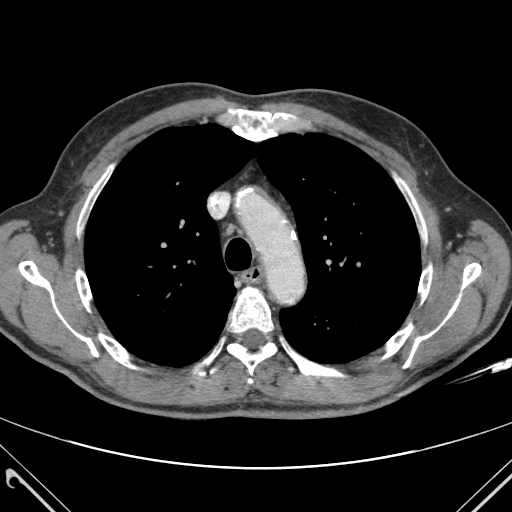

Computed tomography
14 bone regions appear at l=384, t=324, r=412, b=357; l=231, t=287, r=272, b=332; l=77, t=165, r=112, b=233; l=227, t=343, r=276, b=374; l=418, t=265, r=432, b=302; l=286, t=349, r=342, b=375; l=397, t=178, r=426, b=240; l=227, t=109, r=294, b=140; l=99, t=334, r=134, b=368; l=76, t=270, r=91, b=311; l=462, t=263, r=480, b=288; l=19, t=261, r=98, b=356; l=403, t=295, r=460, b=367; l=203, t=348, r=220, b=364. 2 lung regions are bounded by l=84, t=124, r=252, b=366; l=257, t=133, r=420, b=363.